FLAIR magnetic resonance.
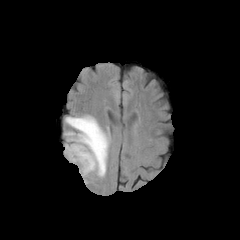
T1-weighted magnetic resonance.
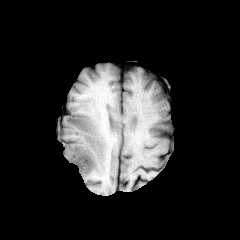
Post-contrast T1-weighted magnetic resonance.
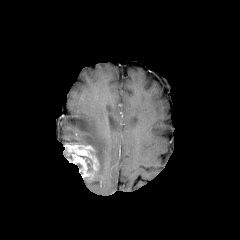
T2-weighted MRI.
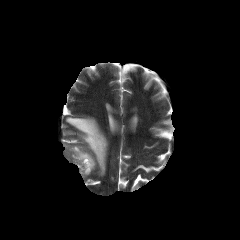
Brain
The enhancing tumor appears at (left=65, top=143, right=97, bottom=176). The edema is at (left=66, top=116, right=108, bottom=175).